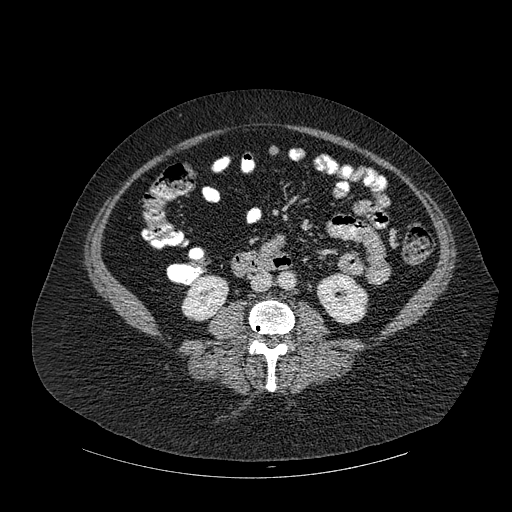 CT scan slice; Abdomen; 512x512 px

The bone is bounded by (249, 300, 294, 391). 2 kidney regions are bounded by (182, 276, 228, 320), (317, 274, 366, 323).